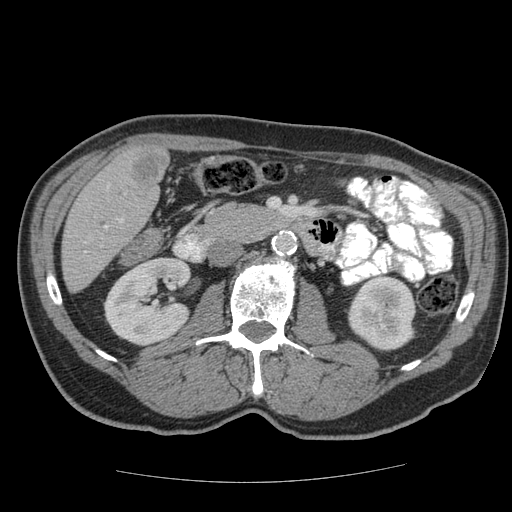 Liver | CT slice

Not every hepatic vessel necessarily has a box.
<segmentation>
  <hepatic_vessel>[x1=104, y1=226, x2=106, y2=229]</hepatic_vessel>
  <liver_tumor>[x1=136, y1=158, x2=160, y2=179]</liver_tumor>
</segmentation>